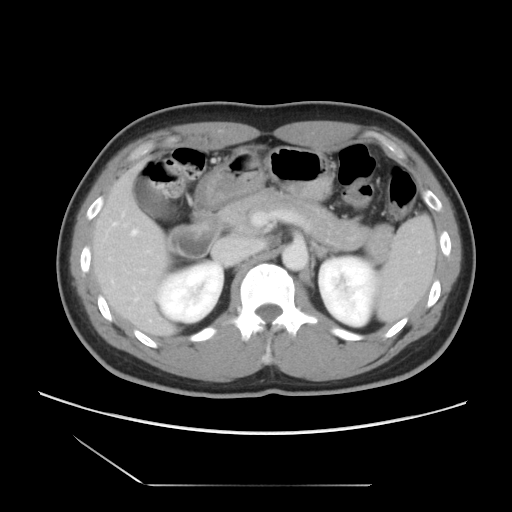 CT scan slice, Image size 512x512
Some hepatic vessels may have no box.
Segmented structures:
* hepatic vessel: bbox=[133, 231, 135, 233]